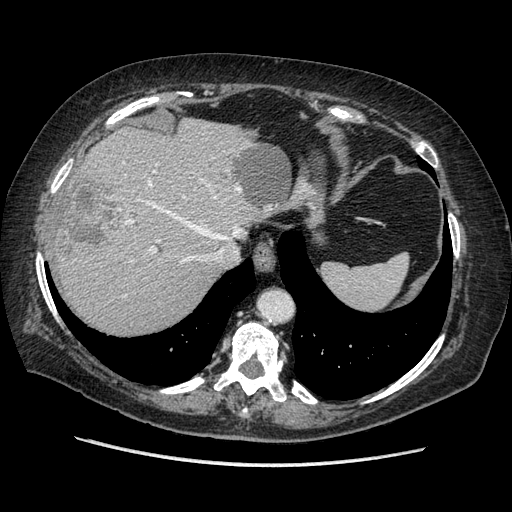 Liver, Computed tomography
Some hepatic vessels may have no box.
• liver tumor: l=63, t=175, r=128, b=249
• hepatic vessel: l=200, t=251, r=222, b=259; l=150, t=204, r=228, b=238; l=149, t=181, r=150, b=185; l=127, t=219, r=131, b=223; l=150, t=247, r=155, b=251; l=233, t=228, r=240, b=235; l=139, t=198, r=141, b=200